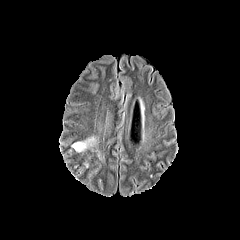
FLAIR MR.
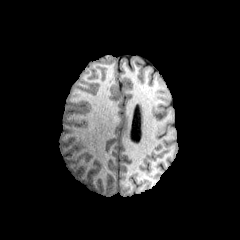
Same slice, T1-weighted MR.
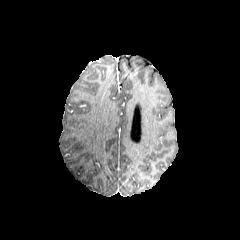
Post-contrast T1-weighted magnetic resonance.
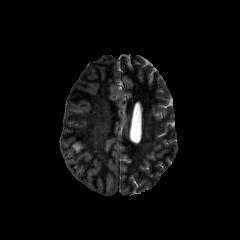
T2-weighted MRI.
Findings:
- edema: 71, 136, 96, 152